512x512 px. Slice index 186. Computed tomography.

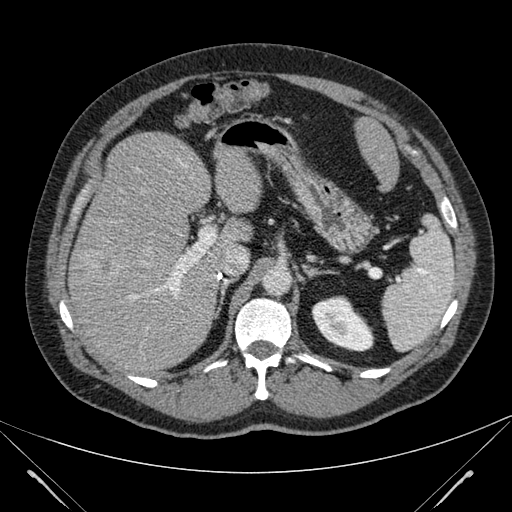
3 liver regions are located at region(215, 147, 261, 212); region(59, 132, 248, 378); region(355, 117, 398, 190). The liver lesion is bounded by region(95, 257, 111, 276). The kidney is bounded by region(313, 298, 372, 349).